Brain
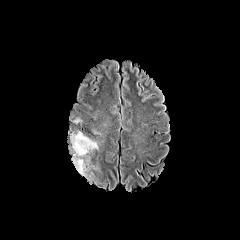
FLAIR MR.
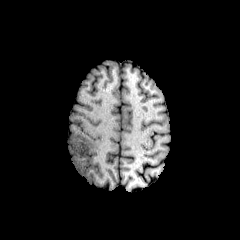
T1-weighted MRI.
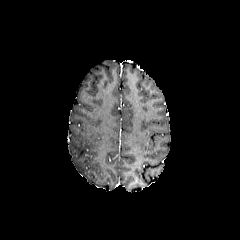
Post-contrast T1-weighted MR.
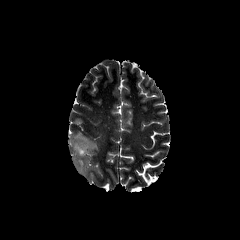
T2-weighted magnetic resonance.
The edema appears at [70, 131, 97, 177].